Slice index 576. Chest. CT scan slice. 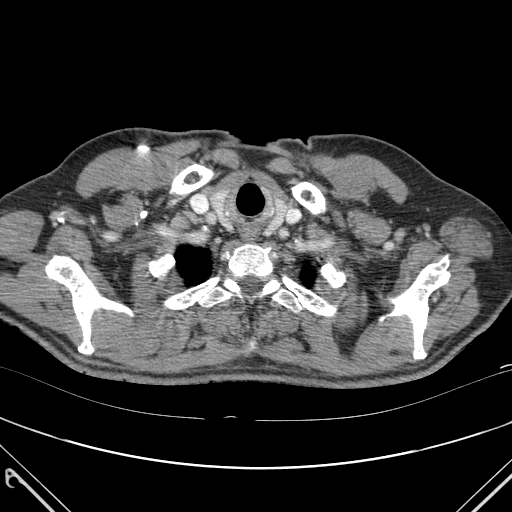
Segmented structures:
* bone: bbox=[321, 263, 345, 287]; bbox=[149, 254, 174, 276]; bbox=[272, 276, 335, 315]; bbox=[227, 244, 272, 276]; bbox=[389, 255, 449, 358]; bbox=[165, 277, 279, 309]; bbox=[292, 182, 324, 213]; bbox=[46, 256, 132, 353]; bbox=[171, 164, 212, 194]
* lung: bbox=[175, 246, 210, 284]; bbox=[301, 265, 315, 286]